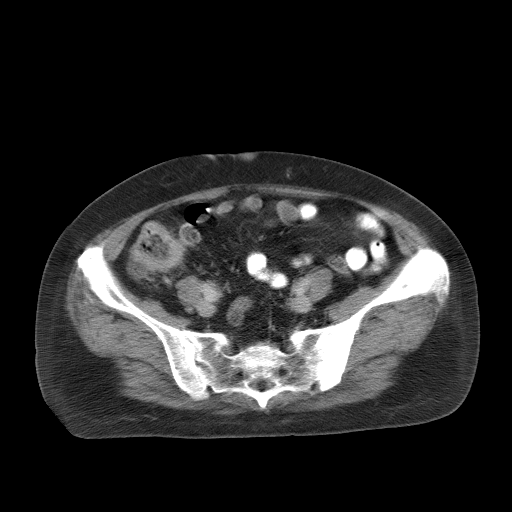
512x512, CT image
Colon tumor at (x1=130, y1=221, x2=182, y2=270).